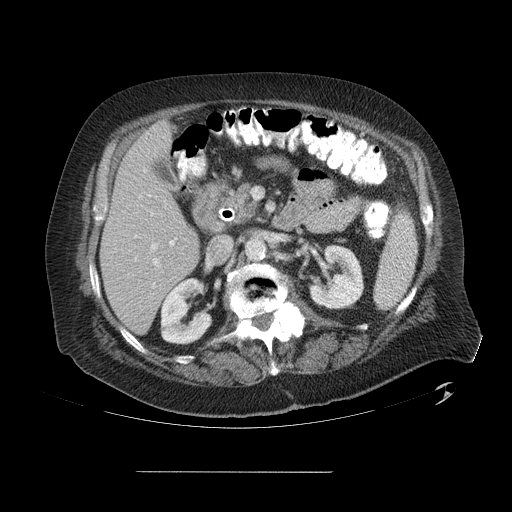
Abdomen, CT image

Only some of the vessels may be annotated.
8 hepatic vessel regions appear at 143,169,146,171; 152,243,157,250; 135,235,137,237; 152,283,154,287; 153,258,159,269; 151,213,153,214; 170,241,173,244; 139,195,140,197.